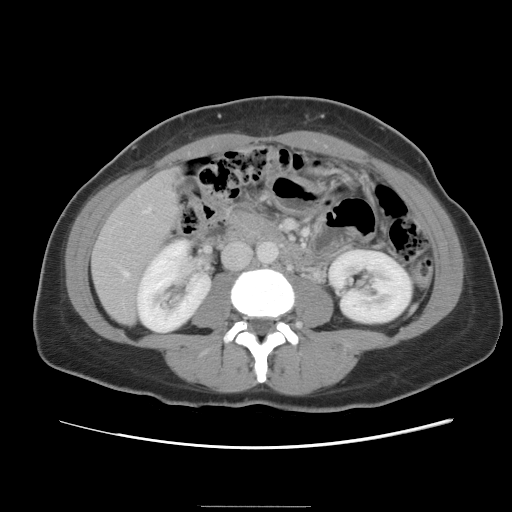 CT, Liver
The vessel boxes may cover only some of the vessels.
hepatic_vessel:
  - <bbox>142, 206, 149, 212</bbox>
  - <bbox>122, 270, 127, 274</bbox>